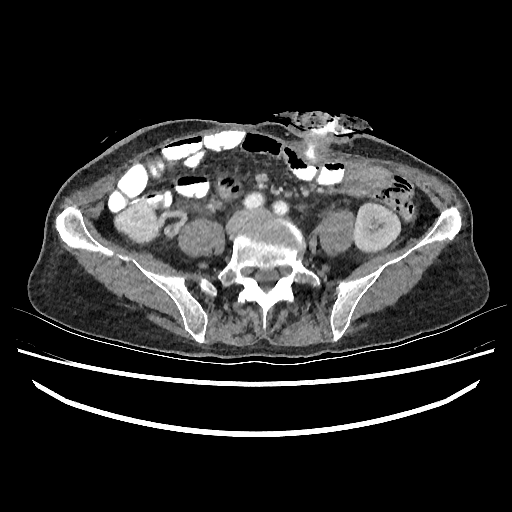

Abdomen; CT
kidney:
  - (115,206,157,241)
  - (354,203,400,250)